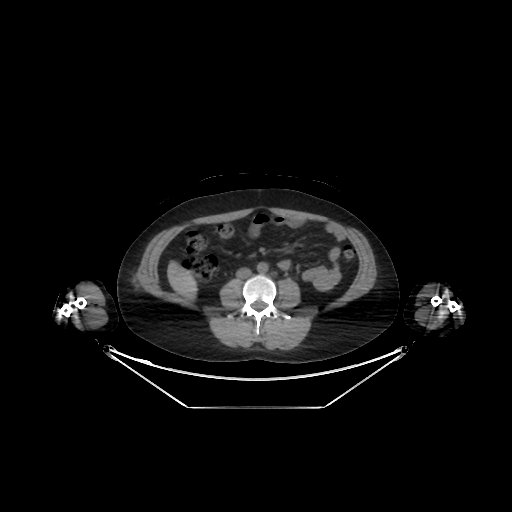 CT slice
Liver at x1=167, y1=261, x2=197, y2=299.